512x512 px, CT

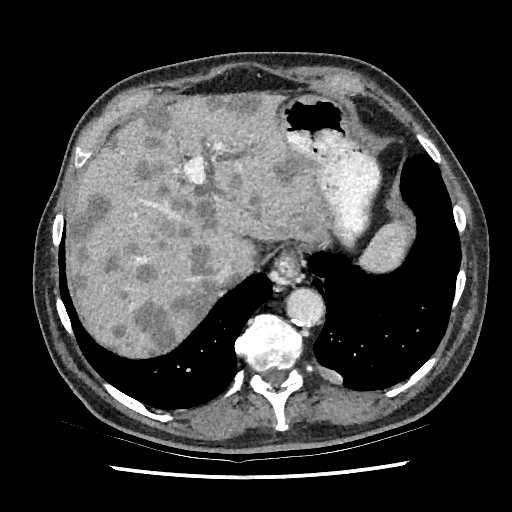

• liver: x1=69 y1=95 x2=335 y2=355, x1=178 y1=327 x2=193 y2=341
• hepatic lesion: x1=137 y1=266 x2=156 y2=282, x1=129 y1=239 x2=141 y2=252, x1=271 y1=147 x2=313 y2=185, x1=115 y1=327 x2=125 y2=338, x1=71 y1=193 x2=113 y2=294, x1=143 y1=111 x2=174 y2=152, x1=209 y1=94 x2=263 y2=113, x1=228 y1=173 x2=242 y2=188, x1=103 y1=253 x2=122 y2=273, x1=158 y1=186 x2=218 y2=249, x1=249 y1=192 x2=262 y2=212, x1=299 y1=220 x2=313 y2=232, x1=130 y1=245 x2=216 y2=352, x1=274 y1=225 x2=292 y2=236, x1=132 y1=161 x2=165 y2=182